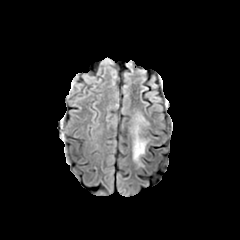
FLAIR MR.
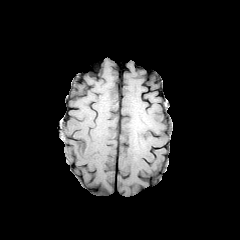
T1-weighted magnetic resonance.
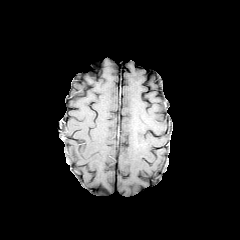
Post-contrast T1-weighted MR.
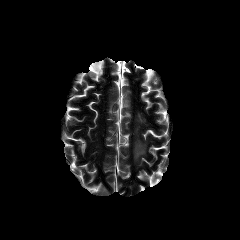
Same slice, T2-weighted MR image.
240x240
The edema is at (x1=133, y1=139, x2=145, y2=159).